Slice index 102.
FLAIR magnetic resonance.
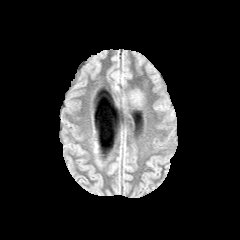
T1-weighted magnetic resonance.
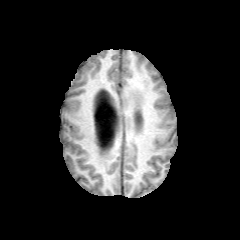
Post-contrast T1-weighted magnetic resonance.
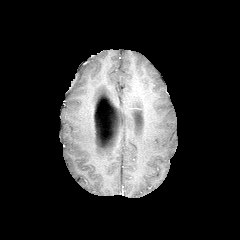
T2-weighted MRI.
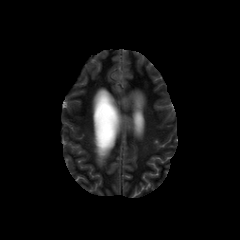
Annotated regions:
- edema: [120,88,145,110]